240x240. Head. Slice 120 of 155.
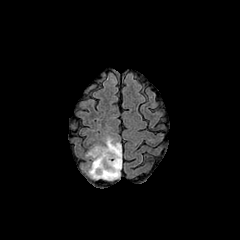
FLAIR MR image.
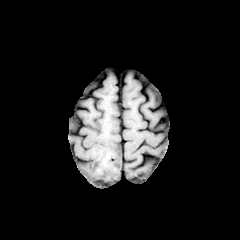
T1-weighted MRI of the same slice.
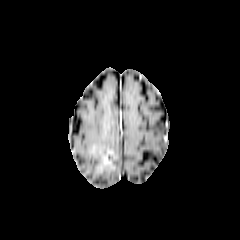
Post-contrast T1-weighted magnetic resonance.
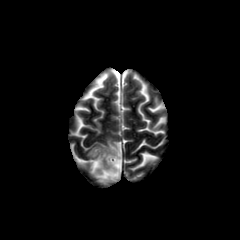
T2-weighted magnetic resonance.
Segmented structures:
• edema: 84, 135, 121, 181
• non-enhancing tumor core: 94, 148, 119, 172